FLAIR MR image.
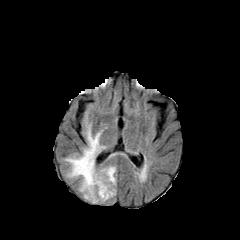
T1-weighted MR.
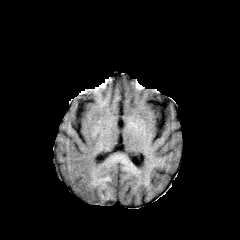
Post-contrast T1-weighted magnetic resonance.
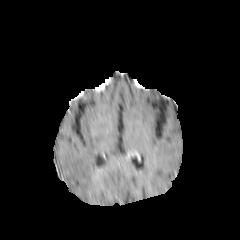
T2-weighted MRI.
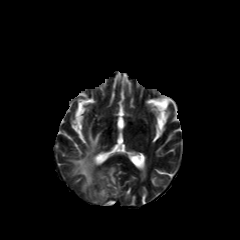
Image size 240x240, Brain
Segmented structures:
* edema: 66, 124, 116, 203